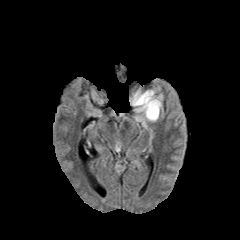
FLAIR MR.
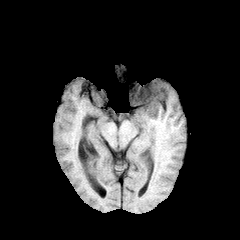
T1-weighted MR image.
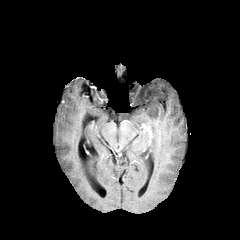
Post-contrast T1-weighted MRI.
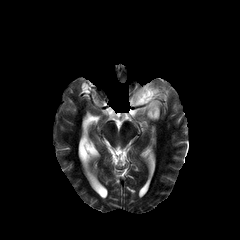
T2-weighted MRI.
240x240. Brain.
The edema appears at box(129, 83, 163, 127).